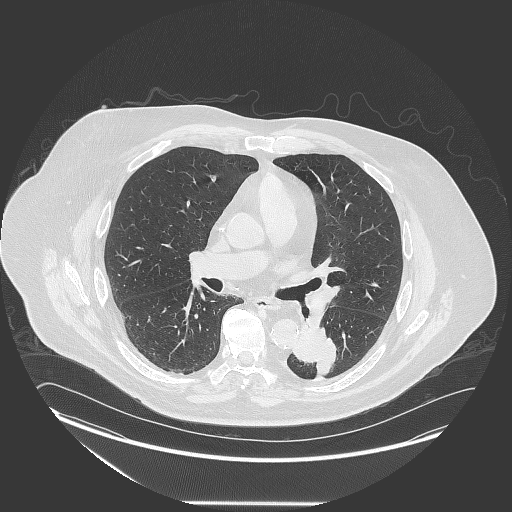
Computed tomography. Image size 512x512.
<segmentation>
  <lung_tumor>[289,317,338,376]</lung_tumor>
</segmentation>